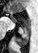
MR image. Medial temporal lobe.
The anterior hippocampus is bounded by region(10, 10, 15, 20). The posterior hippocampus is located at region(14, 24, 30, 46).